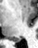 MRI.
{"posterior_hippocampus": ["left=13, top=38, right=21, bottom=41"]}